CT scan slice 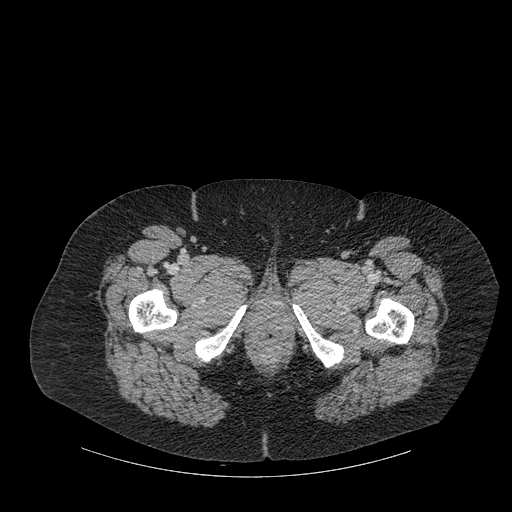

bone:
  - [x1=293, y1=304, x2=343, y2=366]
  - [x1=195, y1=305, x2=246, y2=361]
  - [x1=366, y1=298, x2=413, y2=343]
  - [x1=129, y1=289, x2=176, y2=332]